CT scan slice.

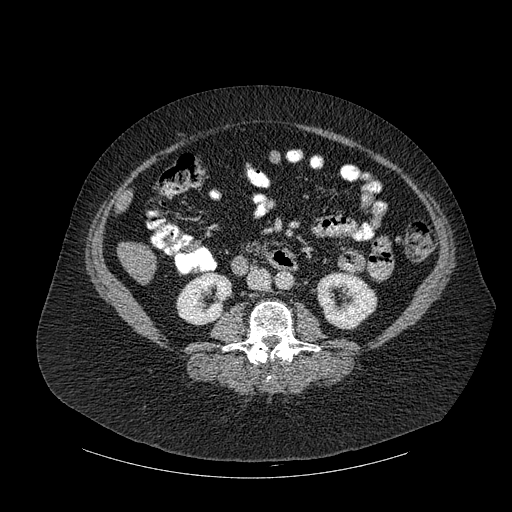 Bone at (223,302,319,364).
Liver at (115,193,127,210), (117,242,156,284).
Kidney at (317,273,376,328), (177,273,231,324).